240x240; Slice index 98
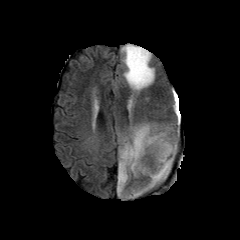
FLAIR MRI.
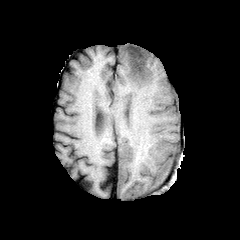
Same slice, T1-weighted magnetic resonance.
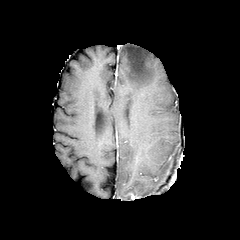
Same slice, post-contrast T1-weighted magnetic resonance.
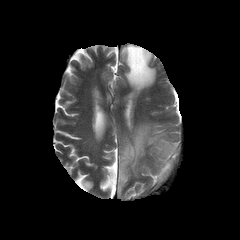
T2-weighted MRI of the same slice.
Edema: (118, 125, 157, 191), (147, 140, 176, 187), (119, 44, 155, 93).
Non-enhancing tumor core: (127, 46, 146, 78).